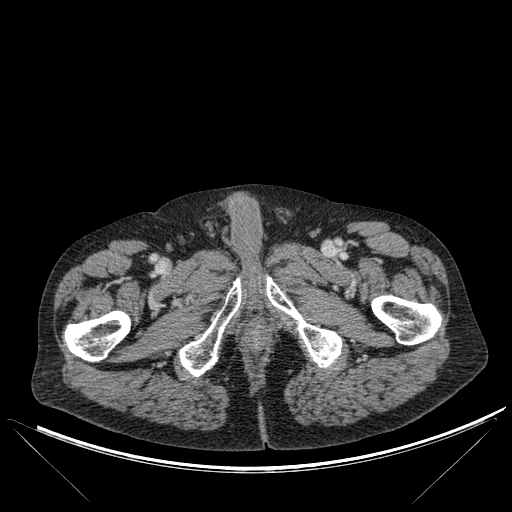
CT scan slice

{
  "bone": [
    "<bbox>371, 295, 441, 344</bbox>",
    "<bbox>179, 278, 241, 376</bbox>",
    "<bbox>64, 311, 130, 361</bbox>",
    "<bbox>266, 277, 341, 367</bbox>"
  ]
}